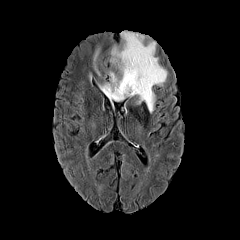
FLAIR magnetic resonance.
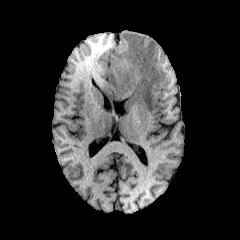
Same slice, T1-weighted MR.
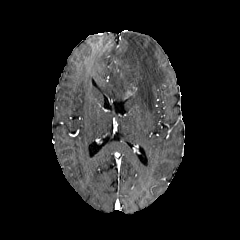
Post-contrast T1-weighted MR of the same slice.
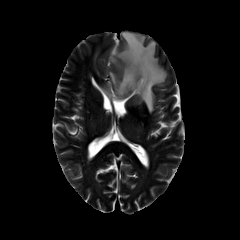
Same slice, T2-weighted MR.
Image size 240x240; Brain
edema: box=[101, 31, 167, 113]